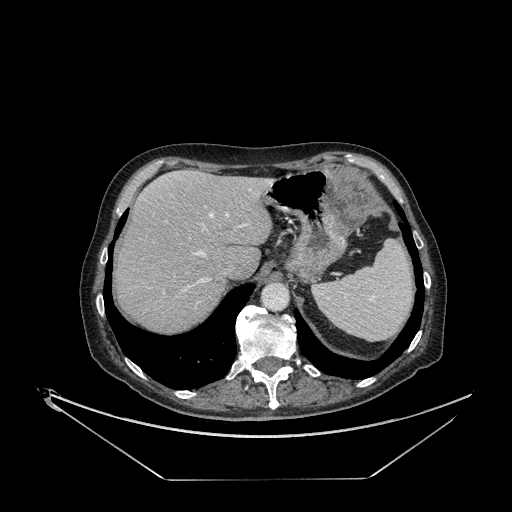 Image size 512x512, CT, Abdomen

Liver: bounding box 117 170 273 333.